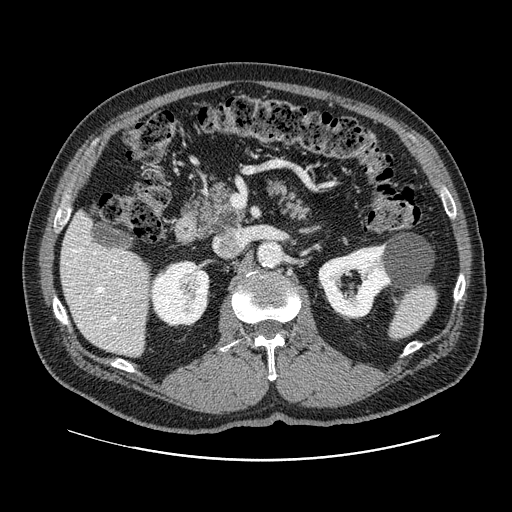 CT scan slice

Pancreas — <bbox>191, 183, 246, 233</bbox>, <bbox>263, 178, 310, 221</bbox>.
Pancreatic tumor — <bbox>215, 207, 239, 227</bbox>.